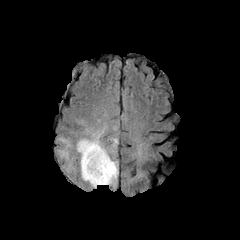
FLAIR MR.
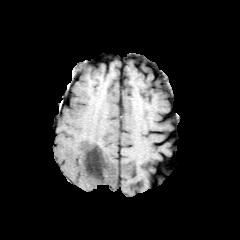
T1-weighted MR image.
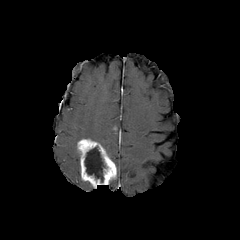
Post-contrast T1-weighted MR image.
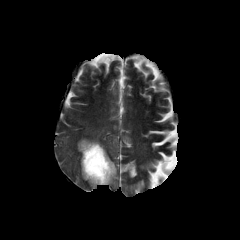
T2-weighted MR.
<segmentation>
  <non-enhancing_tumor_core>(84, 146, 107, 182)</non-enhancing_tumor_core>
  <edema>(55, 109, 119, 188)</edema>
  <enhancing_tumor>(77, 139, 116, 187)</enhancing_tumor>
</segmentation>